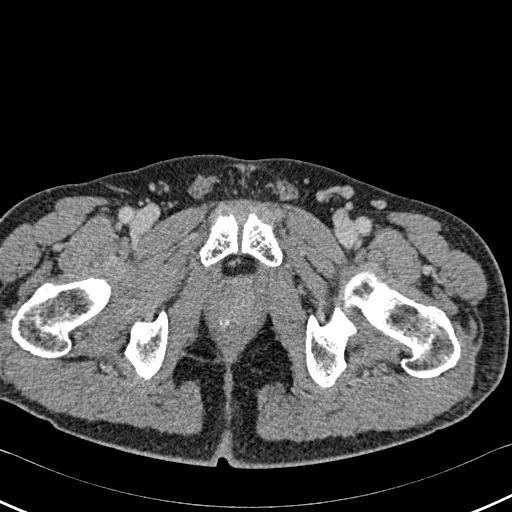

CT image. Bone at (x1=306, y1=272, x2=460, y2=387), (x1=200, y1=214, x2=282, y2=266), (x1=125, y1=312, x2=167, y2=378), (x1=0, y1=278, x2=110, y2=357).